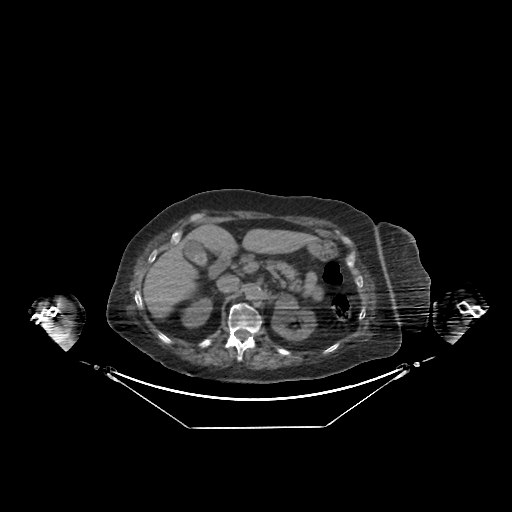

CT image | 512x512
<segmentation>
  <kidney>(left=272, top=296, right=316, bottom=340), (left=182, top=297, right=212, bottom=328)</kidney>
  <liver>(left=142, top=223, right=237, bottom=321), (left=242, top=228, right=320, bottom=254)</liver>
</segmentation>